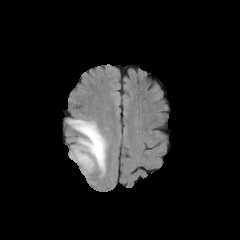
FLAIR MR.
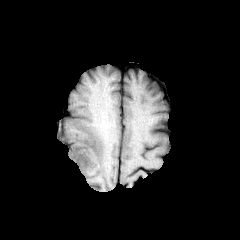
T1-weighted MR.
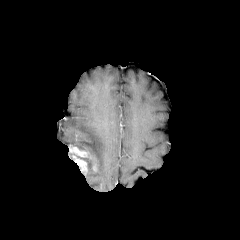
Same slice, post-contrast T1-weighted MR image.
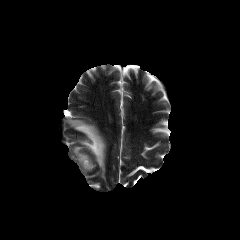
Same slice, T2-weighted MR image.
Image size 240x240; Head
Annotated regions:
- edema: (68,119,105,171), (85,158,94,170)
- enhancing tumor: (70,146,88,172)